Slice 227 of 244. Image size 512x512. CT slice. Abdomen. 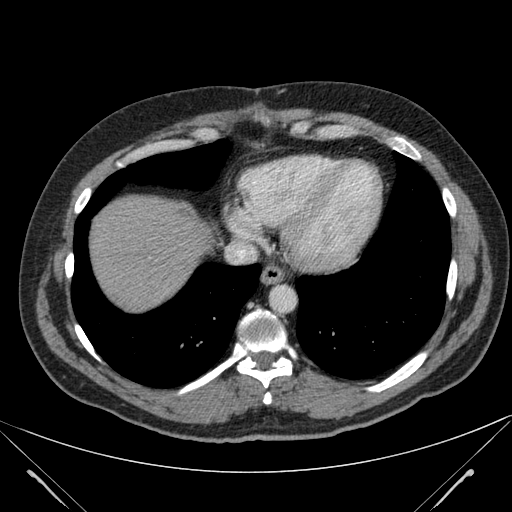 Liver: (90,196,211,311).